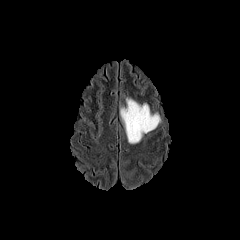
FLAIR MR.
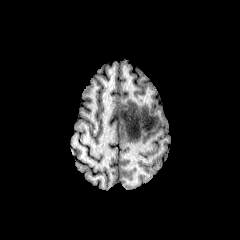
T1-weighted MR of the same slice.
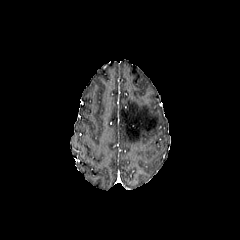
Post-contrast T1-weighted MR.
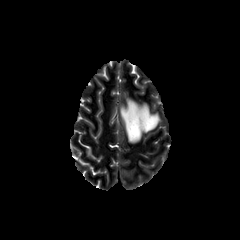
Same slice, T2-weighted MR.
240x240 px.
The edema is bounded by left=120, top=98, right=159, bottom=143.